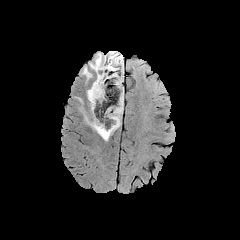
FLAIR magnetic resonance.
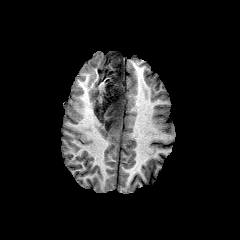
T1-weighted magnetic resonance of the same slice.
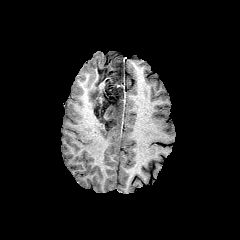
Post-contrast T1-weighted MR.
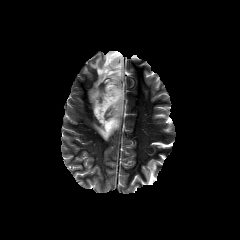
T2-weighted magnetic resonance of the same slice.
240x240; Head
Annotated regions:
- edema: l=87, t=53, r=107, b=109; l=91, t=85, r=123, b=140; l=118, t=58, r=123, b=82
- non-enhancing tumor core: l=93, t=53, r=121, b=132